Field of view 240 mm wide, 1.00 mm slice spacing. 240x240.
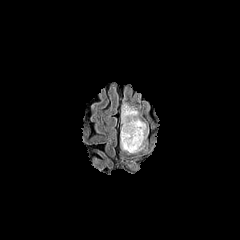
FLAIR MR.
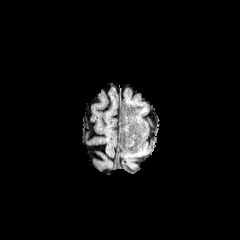
T1-weighted magnetic resonance.
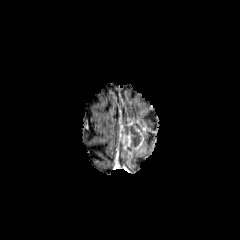
Post-contrast T1-weighted MR.
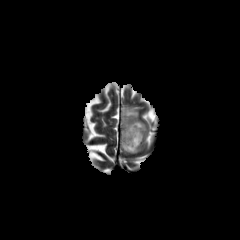
Same slice, T2-weighted MR.
Findings:
- non-enhancing tumor core: l=121, t=121, r=142, b=147
- edema: l=121, t=104, r=139, b=123
- enhancing tumor: l=121, t=119, r=147, b=157